Slice index 83
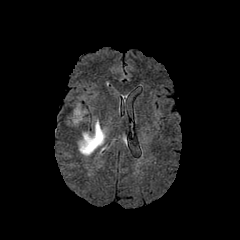
FLAIR MRI.
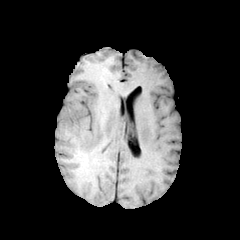
T1-weighted magnetic resonance.
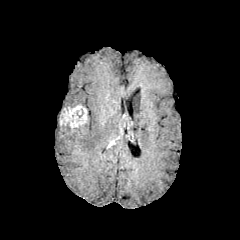
Post-contrast T1-weighted MR.
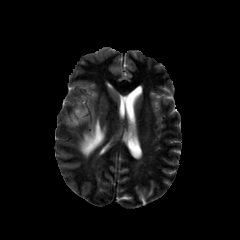
Same slice, T2-weighted magnetic resonance.
The enhancing tumor lies within <bbox>60, 107, 85, 127</bbox>. The non-enhancing tumor core is located at <bbox>73, 110, 83, 117</bbox>. The edema is at <bbox>78, 117, 107, 157</bbox>.